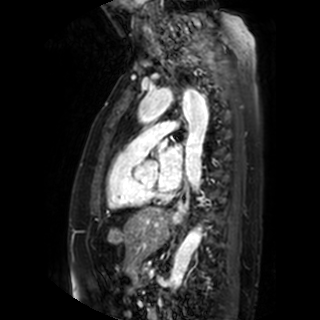
MR image
Left atrium: bounding box 159,144,182,190.